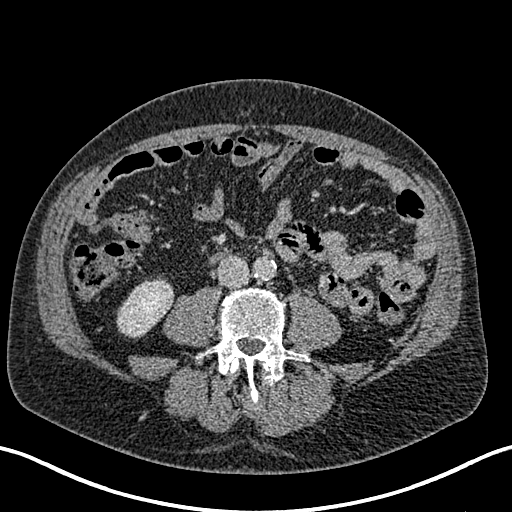

Abdomen | Computed tomography | 512x512
Kidney at {"x1": 119, "y1": 282, "x2": 171, "y2": 336}.